240x240 px. Slice 85/155. Head.
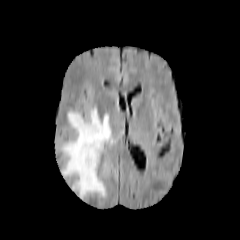
FLAIR MR image.
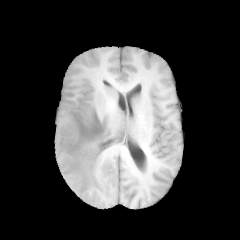
T1-weighted magnetic resonance.
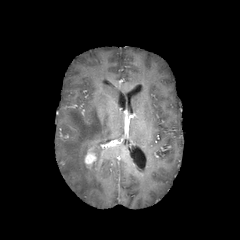
Post-contrast T1-weighted MR.
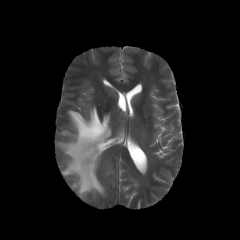
T2-weighted MRI.
The edema is bounded by [60,107,112,198]. The enhancing tumor is bounded by [84,149,96,164].